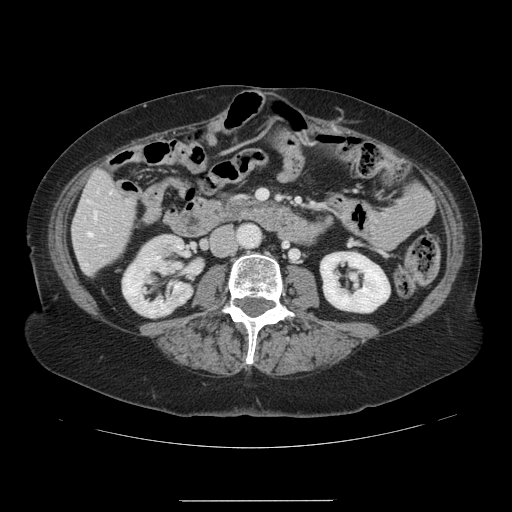

Image size 512x512, CT image

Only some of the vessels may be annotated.
3 hepatic vessel regions are located at region(109, 191, 111, 192); region(94, 212, 95, 217); region(88, 231, 91, 235).